CT slice | Abdomen | Image size 512x512
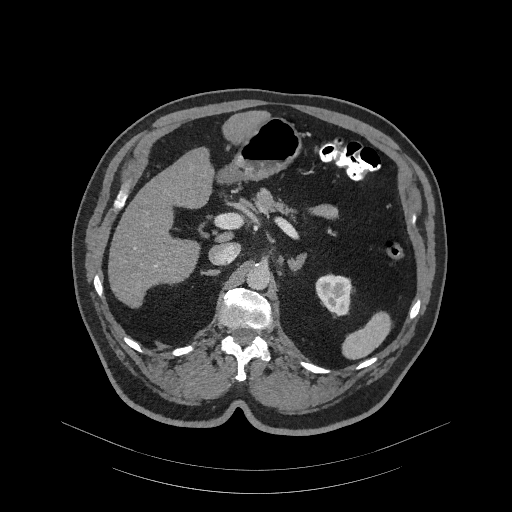 The pancreas appears at bbox=[254, 189, 293, 215].